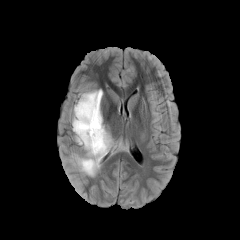
FLAIR MR image.
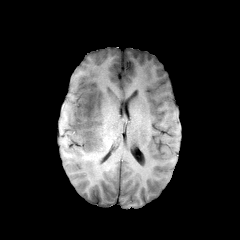
Same slice, T1-weighted magnetic resonance.
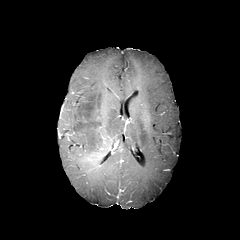
Post-contrast T1-weighted MR.
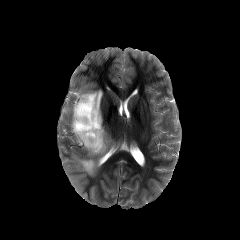
Same slice, T2-weighted magnetic resonance.
Non-enhancing tumor core: bounding box 82:102:93:116.
Edema: bounding box 70:87:114:175.